Slice index 58 | CT scan slice 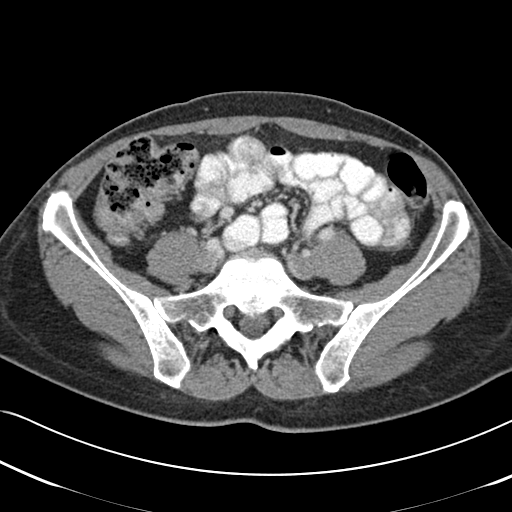

The colon tumor appears at l=93, t=178, r=169, b=244.